CT, Abdomen
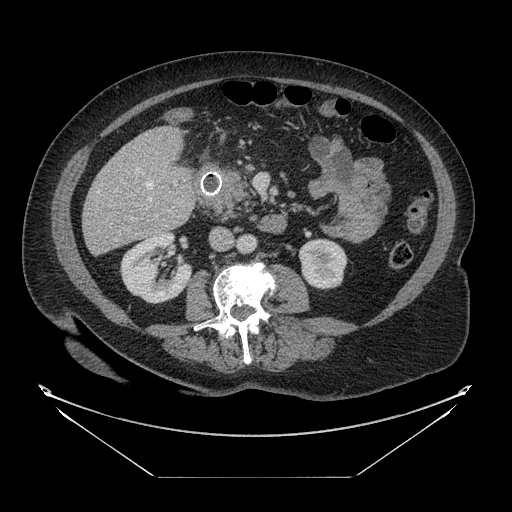

Pancreatic tumor — (222, 176, 237, 199).
Pancreas — (221, 173, 252, 218).